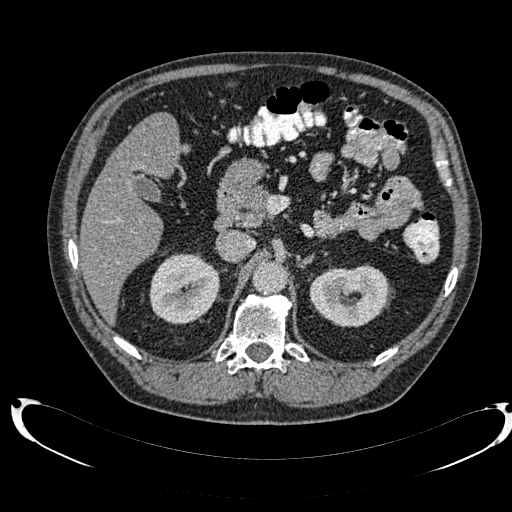

CT
Hepatic lesion: bounding box rect(150, 114, 176, 135).
Liver: bounding box rect(80, 112, 179, 323).
Kidney: bounding box rect(150, 254, 219, 323); rect(310, 265, 389, 326).